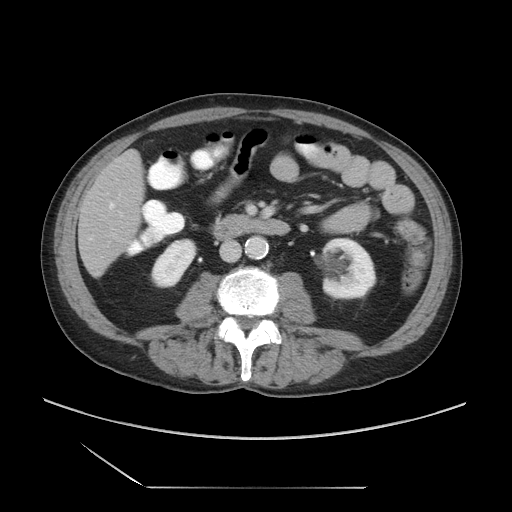

512x512 | Liver | CT scan slice
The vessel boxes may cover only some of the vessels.
Hepatic vessel: bounding box left=110, top=203, right=113, bottom=208; left=90, top=237, right=92, bottom=239.